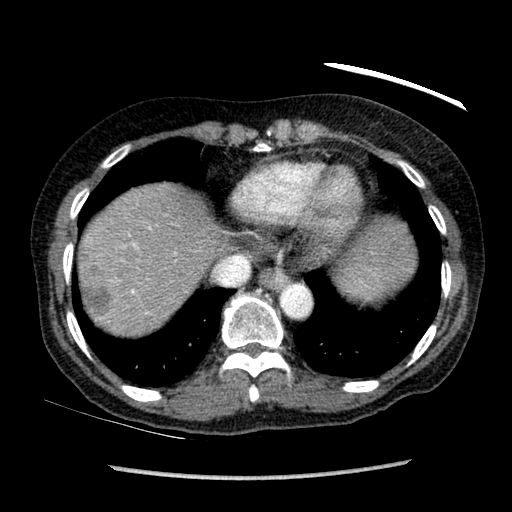
CT slice. Liver. {
  "focal_liver_lesion": [
    "left=77, top=249, right=110, bottom=315"
  ],
  "liver": [
    "left=81, top=187, right=228, bottom=334",
    "left=332, top=219, right=417, bottom=297"
  ]
}